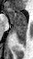
MR image | 33x59 px

Posterior hippocampus — 13,27,26,44.
Anterior hippocampus — 7,8,26,26.